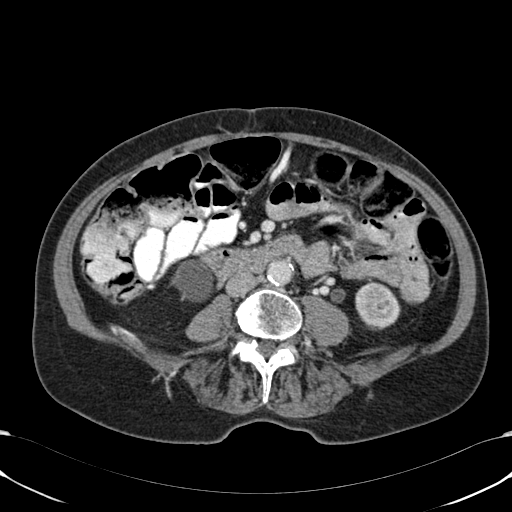 CT slice. Annotated regions:
- kidney: rect(356, 283, 399, 327)